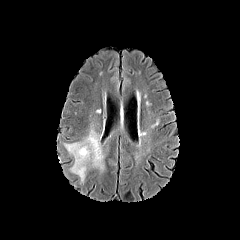
FLAIR MR.
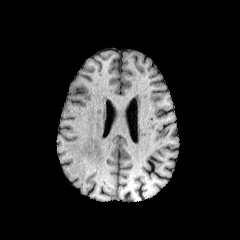
T1-weighted MRI.
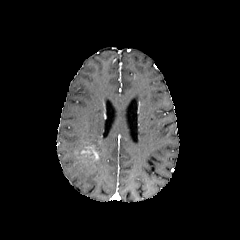
Post-contrast T1-weighted MR image.
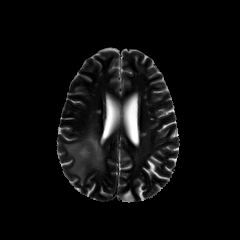
T2-weighted MR of the same slice.
Head.
{"enhancing_tumor": ["<bbox>80, 147, 98, 159</bbox>"], "edema": ["<bbox>63, 128, 104, 182</bbox>"]}